FLAIR MRI.
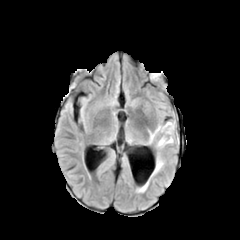
T1-weighted MR.
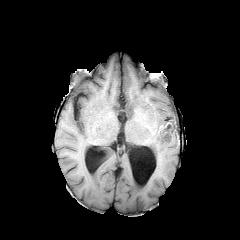
Post-contrast T1-weighted MR image.
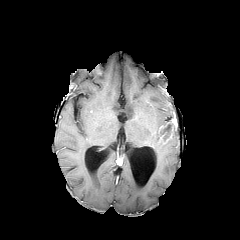
T2-weighted MR image.
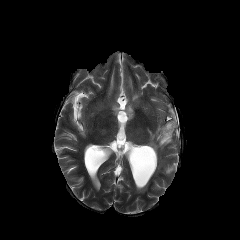
Edema: bounding box l=147, t=119, r=176, b=149; l=153, t=152, r=164, b=173; l=137, t=184, r=148, b=192.
Non-enhancing tumor core: bounding box l=158, t=121, r=172, b=143.